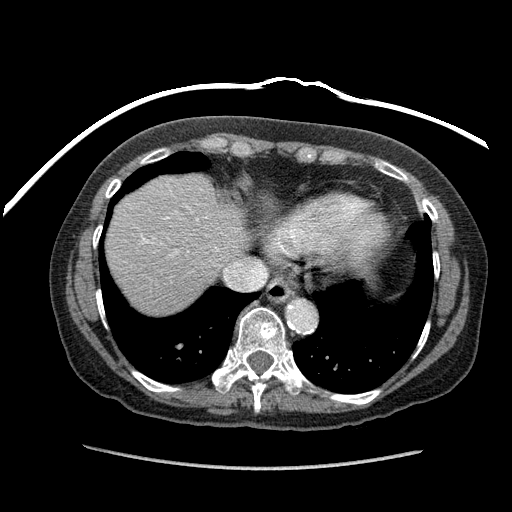 CT slice; Liver
Segmented structures:
- liver: [107, 173, 274, 315]